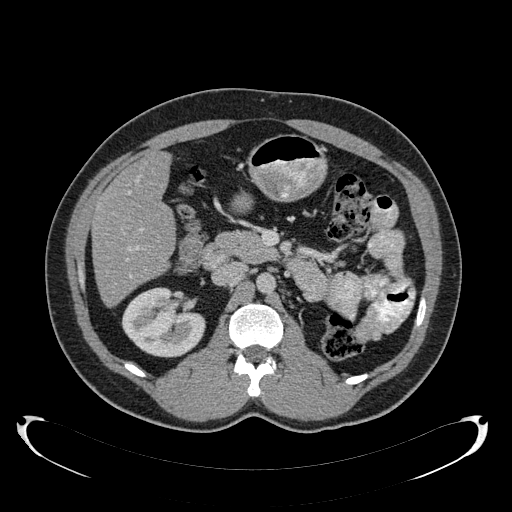 CT scan slice, Liver
Annotated regions:
- kidney: {"x1": 122, "y1": 288, "x2": 204, "y2": 356}
- liver: {"x1": 92, "y1": 152, "x2": 175, "y2": 305}